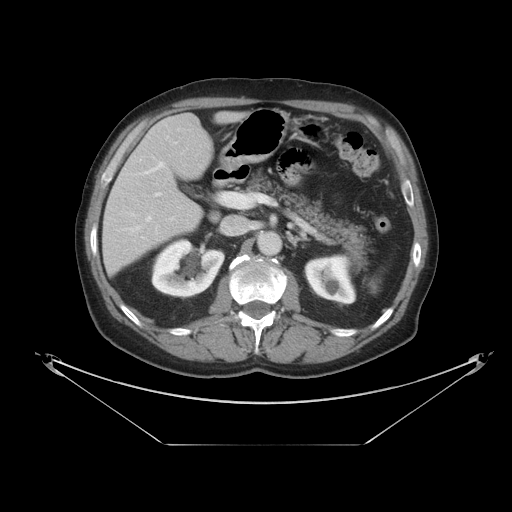
512x512 px, CT slice, Abdomen
- spleen: bbox=[369, 279, 379, 290]